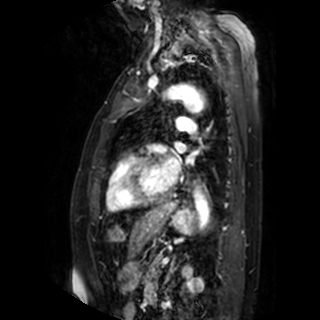 320x320 | MRI
{"left_atrium": ["<box>175,142,185,152</box>", "<box>162,157,178,183</box>"]}